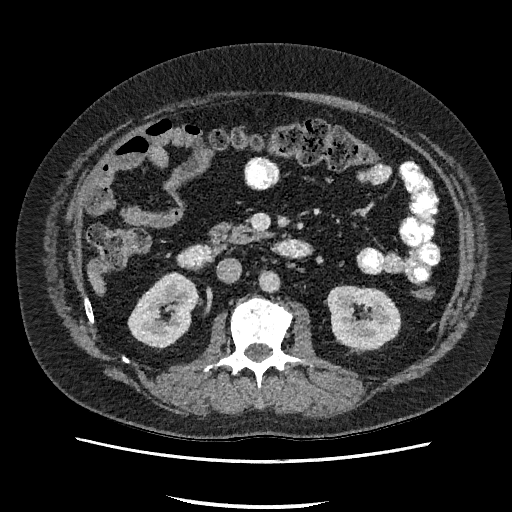 Liver. CT.
Kidney: {"x1": 328, "y1": 287, "x2": 399, "y2": 348}, {"x1": 129, "y1": 274, "x2": 197, "y2": 346}.
Liver: {"x1": 92, "y1": 273, "x2": 103, "y2": 291}.